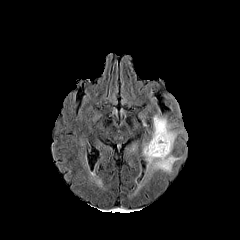
FLAIR MRI.
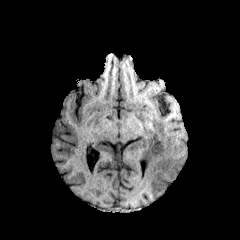
T1-weighted magnetic resonance.
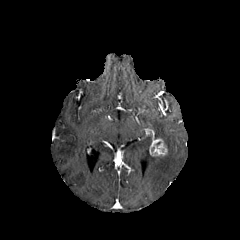
Post-contrast T1-weighted MR.
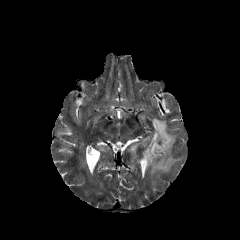
T2-weighted MR of the same slice.
Brain
{"edema": ["[x1=142, y1=114, x2=180, y2=173]"], "enhancing_tumor": ["[x1=149, y1=139, x2=167, y2=157]"]}